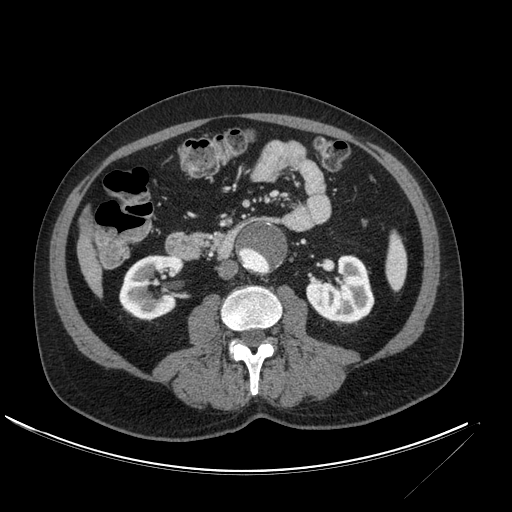

Computed tomography

The liver is at [x1=78, y1=235, x2=103, y2=295]. The focal liver lesion lies within [x1=79, y1=207, x2=93, y2=240]. 2 kidney regions are bounded by [x1=120, y1=256, x2=181, y2=318], [x1=307, y1=256, x2=373, y2=321].